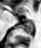

MRI slice, Hippocampus
Posterior hippocampus: box(20, 22, 33, 33).